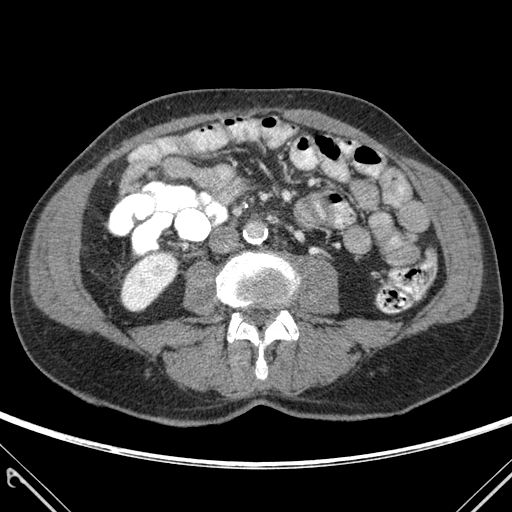 Computed tomography.

The kidney is bounded by <bbox>122, 253, 176, 310</bbox>. 2 bone regions are located at <bbox>228, 311, 298, 378</bbox>, <bbox>217, 252, 298, 306</bbox>.